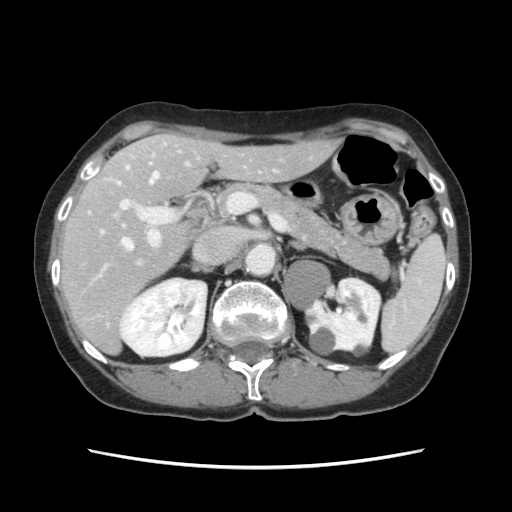 CT scan slice; Image size 512x512; Abdomen
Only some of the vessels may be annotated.
Hepatic vessel: 126,166,129,169; 122,238,132,249; 147,229,159,246; 120,201,125,208; 185,163,188,165; 149,172,157,183.